FLAIR magnetic resonance.
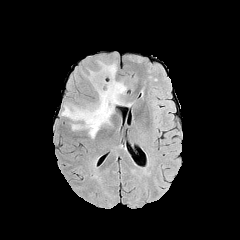
T1-weighted MR.
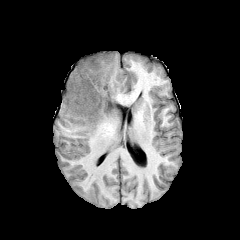
Post-contrast T1-weighted MR.
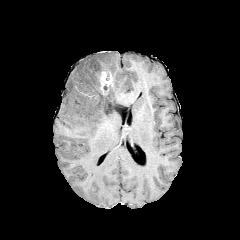
T2-weighted MR image.
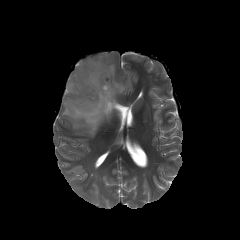
Image size 240x240; Brain
- edema: bbox=[61, 59, 132, 138]
- non-enhancing tumor core: bbox=[96, 72, 113, 107]
- enhancing tumor: bbox=[98, 71, 112, 93]